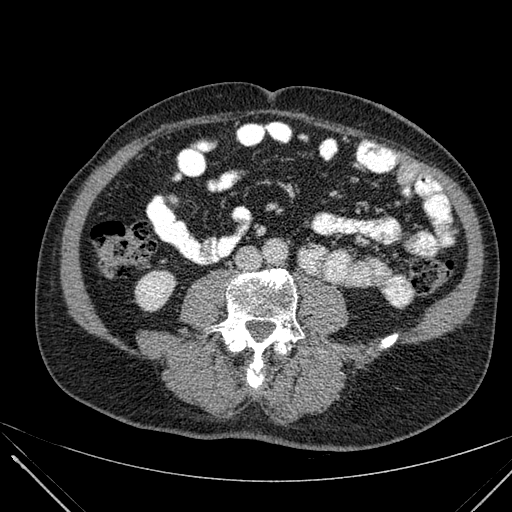 CT image | 512x512 px
kidney: 135 271 174 310